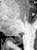 Medial temporal lobe | MR image

The posterior hippocampus is located at 7 34 21 44.